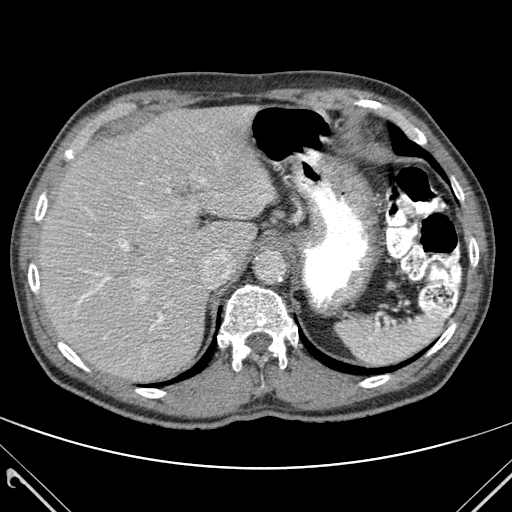 CT; Liver
3 lung regions are located at (x1=300, y1=332, x2=394, y2=374), (x1=388, y1=124, x2=445, y2=178), (x1=176, y1=342, x2=215, y2=380). The liver is located at (x1=40, y1=106, x2=274, y2=382). 11 bone regions are bounded by (x1=58, y1=342, x2=88, y2=370), (x1=428, y1=324, x2=455, y2=354), (x1=452, y1=178, x2=463, y2=199), (x1=35, y1=194, x2=46, y2=221), (x1=413, y1=129, x2=425, y2=144), (x1=66, y1=150, x2=72, y2=158), (x1=361, y1=375, x2=388, y2=387), (x1=28, y1=264, x2=39, y2=291), (x1=469, y1=239, x2=478, y2=265), (x1=136, y1=388, x2=164, y2=397), (x1=217, y1=285, x2=297, y2=370).